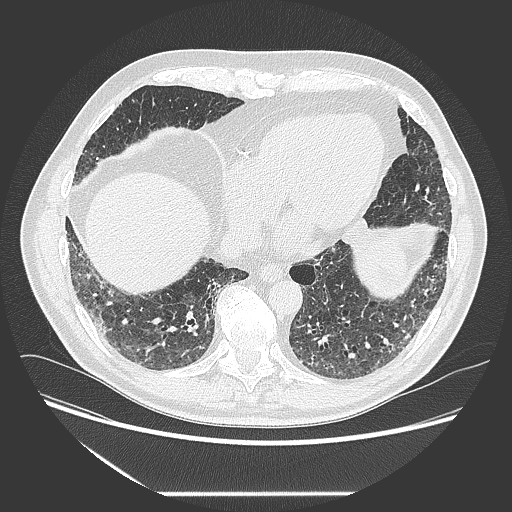

CT | Lung

lung tumor: rect(342, 218, 367, 246)